CT image. Lower abdomen. 512x512 px. 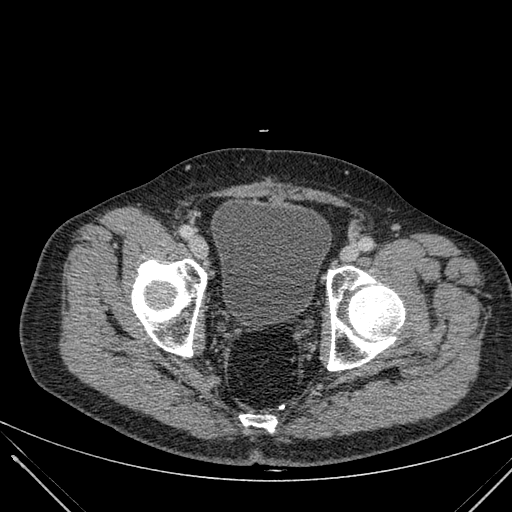

* urinary bladder: box=[210, 202, 331, 323]